FLAIR MRI.
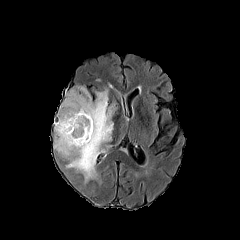
T1-weighted magnetic resonance.
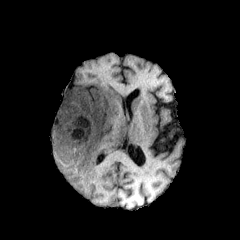
Post-contrast T1-weighted MR image.
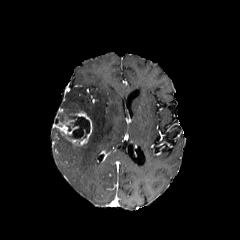
T2-weighted MRI.
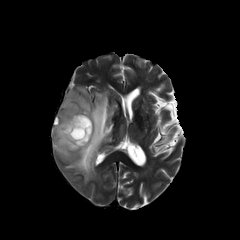
Brain
Enhancing tumor: bounding box (53, 109, 92, 149).
Edema: bounding box (53, 85, 116, 183).
Non-enhancing tumor core: bounding box (68, 115, 89, 139).